Computed tomography, Abdomen

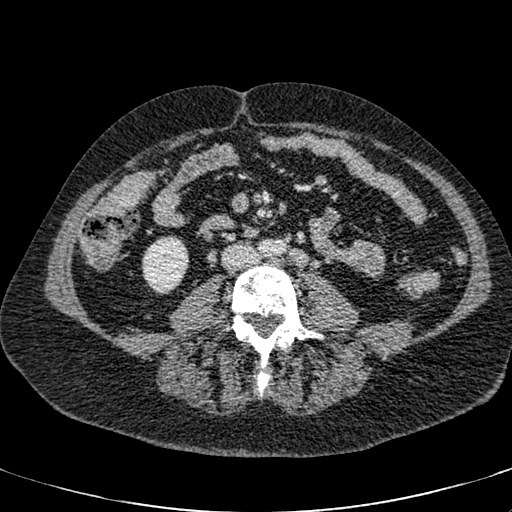

kidney: (143,237,188,293)